Field of view 240 mm wide, 1.00 mm slice spacing; Slice 119/155; 240x240
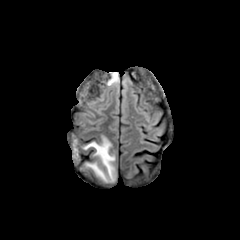
FLAIR magnetic resonance.
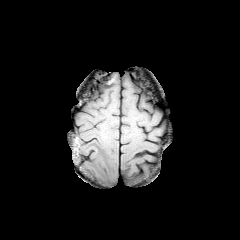
T1-weighted MR image of the same slice.
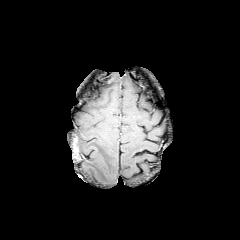
Same slice, post-contrast T1-weighted magnetic resonance.
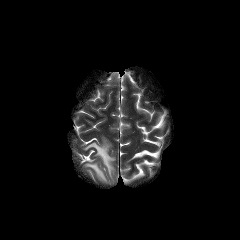
T2-weighted magnetic resonance.
Edema: (left=83, top=137, right=116, bottom=182).